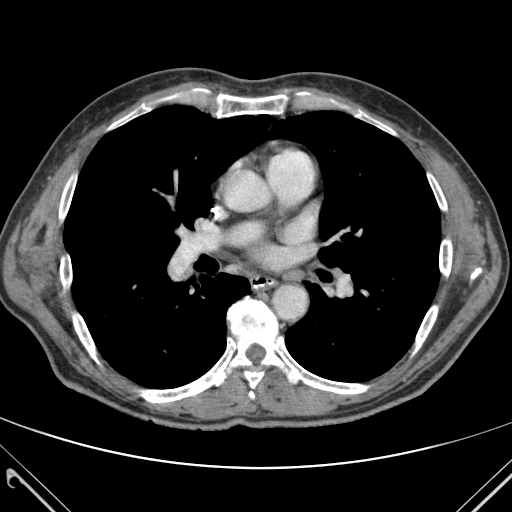
CT scan slice. Thorax.
* bone: <box>415,306,437,351</box>, <box>471,268,481,278</box>, <box>245,371,263,387</box>, <box>192,88,309,117</box>, <box>439,240,451,275</box>, <box>73,314,97,362</box>, <box>141,296,367,402</box>, <box>59,177,76,226</box>, <box>109,104,150,128</box>, <box>427,174,446,209</box>, <box>328,100,395,134</box>, <box>60,257,71,286</box>
* lung: <box>63,105,440,388</box>